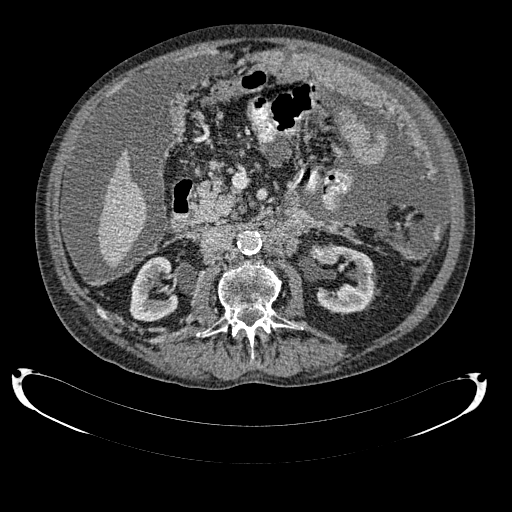
CT slice
{"kidney": ["x1=130 y1=257 x2=177 y2=320", "x1=314 y1=246 x2=373 y2=312"], "liver": ["x1=98 y1=150 x2=146 y2=267"]}